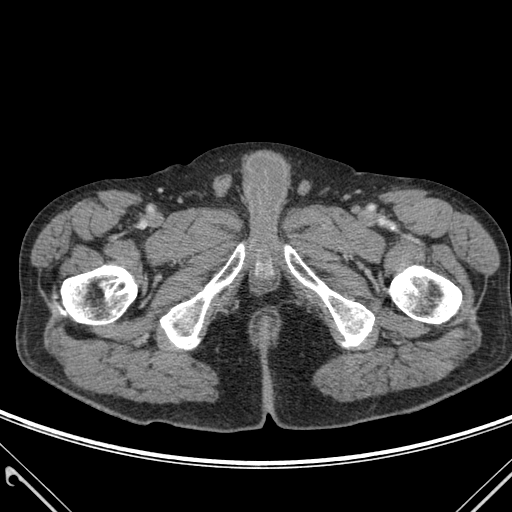
512x512, Computed tomography
bone: 160, 244, 244, 348; 389, 266, 461, 323; 285, 246, 374, 346; 59, 265, 136, 324